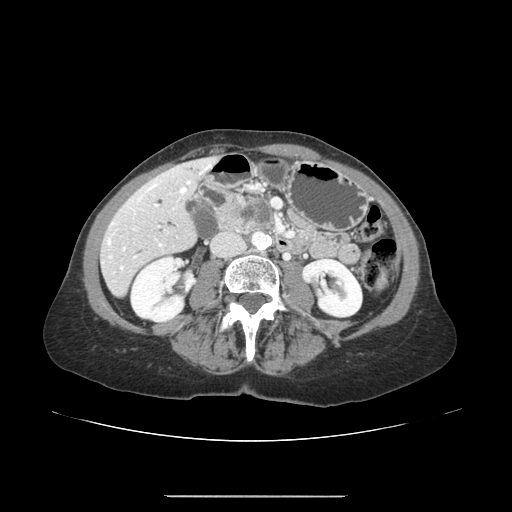 CT
<segmentation>
  <pancreatic_tumor><box>239,199,270,222</box></pancreatic_tumor>
  <pancreas><box>243,200,275,228</box></pancreas>
</segmentation>